Abdomen; CT slice; Slice index 112
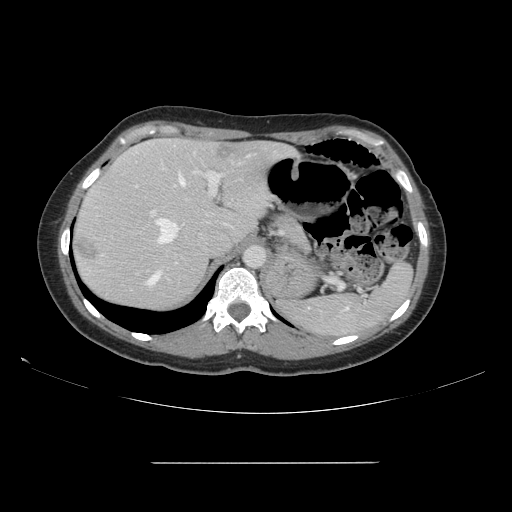

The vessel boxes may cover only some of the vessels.
2 liver tumor regions appear at (left=76, top=236, right=98, bottom=261), (left=217, top=145, right=234, bottom=160). 8 hepatic vessel regions appear at (left=247, top=155, right=250, bottom=157), (left=146, top=271, right=160, bottom=286), (left=150, top=211, right=155, bottom=218), (left=136, top=185, right=137, bottom=187), (left=157, top=232, right=175, bottom=243), (left=178, top=172, right=185, bottom=185), (left=155, top=218, right=177, bottom=230), (left=193, top=171, right=219, bottom=194).